Hippocampus. MR image. Slice 32/36.

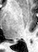 posterior hippocampus: [10, 41, 14, 41]